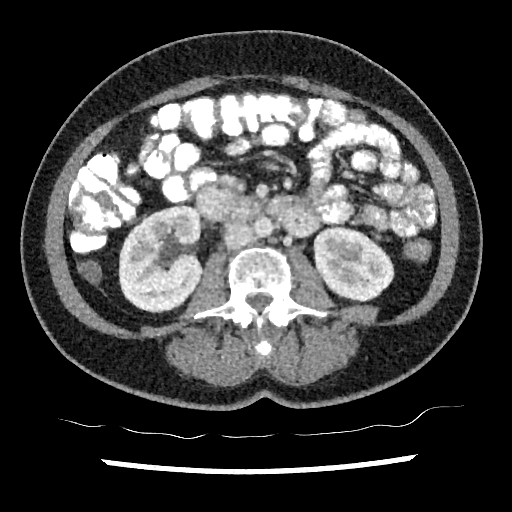
CT scan slice. Abdomen. kidney: x1=314 y1=228 x2=393 y2=300, x1=120 y1=206 x2=201 y2=311